Image width 240 mm; Brain
FLAIR magnetic resonance.
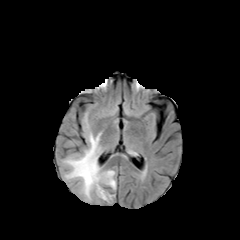
T1-weighted MR image.
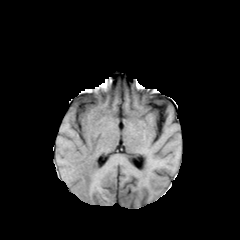
Post-contrast T1-weighted MR image.
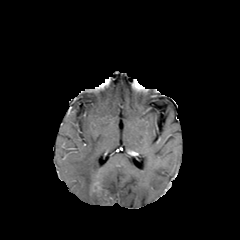
T2-weighted MRI.
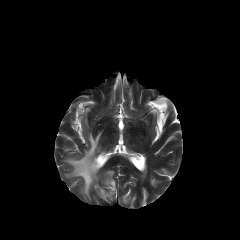
Annotated regions:
• edema: {"x1": 63, "y1": 132, "x2": 116, "y2": 201}